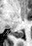

32x46, MRI slice
The posterior hippocampus lies within l=10, t=31, r=23, b=38.